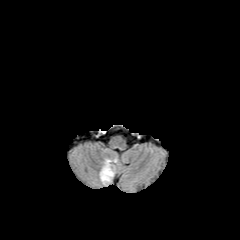
FLAIR MR image.
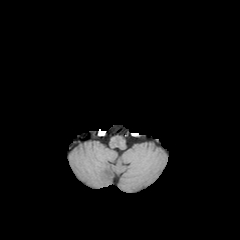
T1-weighted MR.
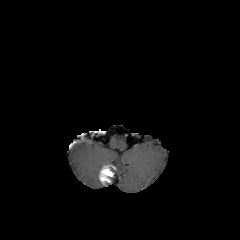
Post-contrast T1-weighted MR of the same slice.
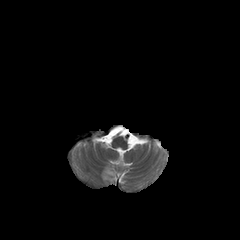
T2-weighted MR image.
240x240 px
non-enhancing tumor core: 100,166,109,181